CT slice; Abdomen; Field of view 387x387 mm; Slice 80/141; Image size 512x512 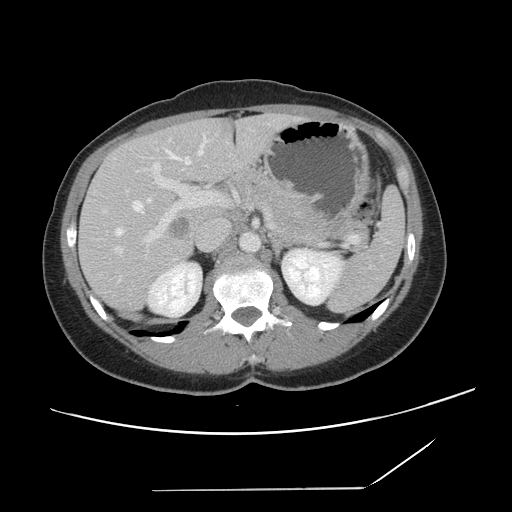 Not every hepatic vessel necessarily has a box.
9 hepatic vessel regions are located at box(116, 247, 121, 254); box(142, 163, 160, 174); box(165, 149, 178, 158); box(133, 201, 143, 212); box(199, 135, 208, 154); box(148, 199, 150, 201); box(145, 236, 151, 244); box(116, 229, 122, 235); box(184, 157, 190, 163). The liver tumor appears at box(173, 220, 190, 239).